FLAIR MRI.
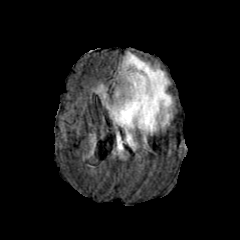
T1-weighted MRI.
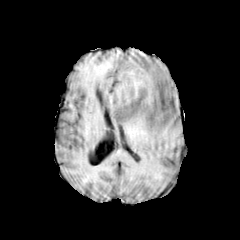
Post-contrast T1-weighted MR image.
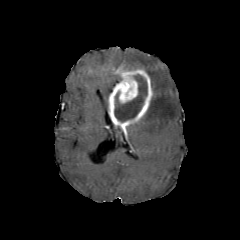
T2-weighted magnetic resonance.
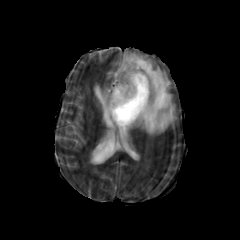
Brain
Annotated regions:
* edema: [x1=116, y1=133, x2=124, y2=150], [x1=121, y1=51, x2=172, y2=145], [x1=97, y1=85, x2=108, y2=108]
* enhancing tumor: [x1=108, y1=65, x2=152, y2=126]
* non-enhancing tumor core: [x1=114, y1=74, x2=147, y2=122]